Image size 240x240
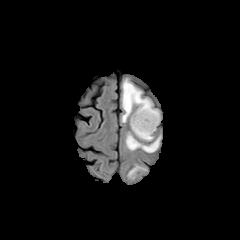
FLAIR magnetic resonance.
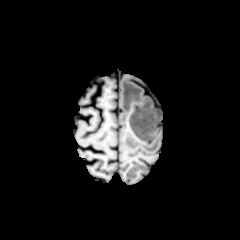
T1-weighted MRI.
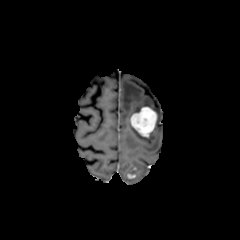
Same slice, post-contrast T1-weighted magnetic resonance.
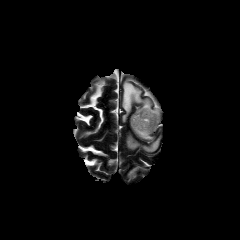
Same slice, T2-weighted MRI.
enhancing tumor: box(130, 106, 157, 138) | edema: box(126, 133, 160, 152); box(131, 126, 153, 141); box(121, 78, 152, 122)